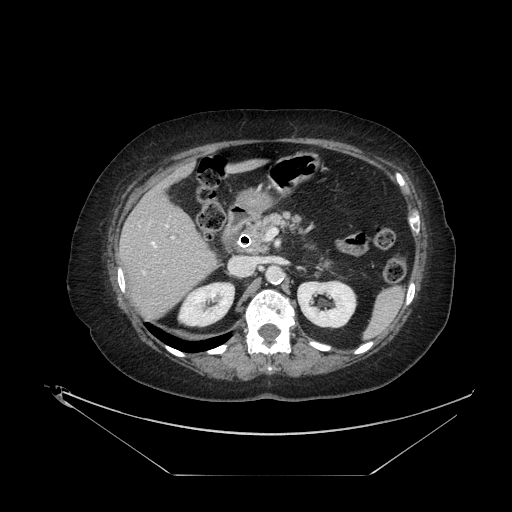
CT slice, 512x512

{"pancreas": ["bbox=[319, 258, 331, 267]", "bbox=[243, 214, 308, 254]"]}